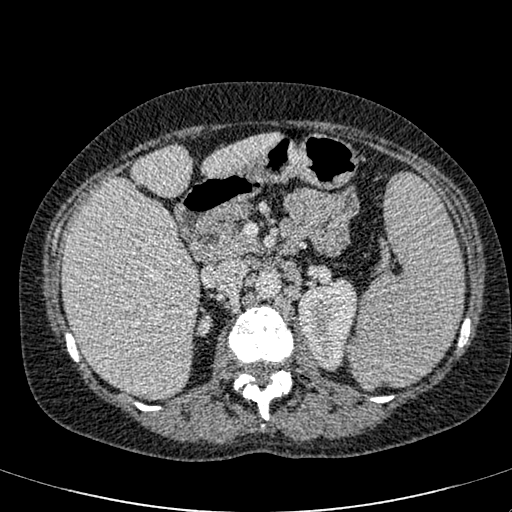
CT scan slice, Abdomen

{
  "kidney": [
    "[299, 277, 356, 368]",
    "[198, 316, 210, 335]"
  ],
  "liver": [
    "[202, 134, 279, 176]",
    "[130, 146, 190, 194]",
    "[63, 177, 198, 397]"
  ]
}